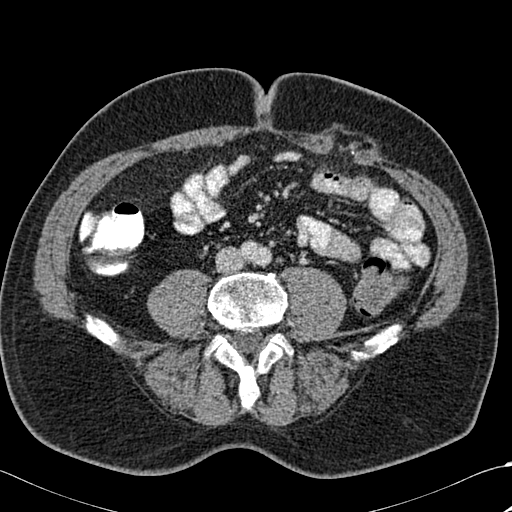

CT scan slice

{
  "bone": [
    "region(87, 316, 117, 344)",
    "region(205, 334, 292, 408)",
    "region(208, 272, 287, 331)",
    "region(367, 325, 399, 353)",
    "region(355, 353, 368, 358)"
  ]
}